Head.
FLAIR MR.
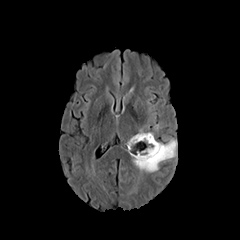
T1-weighted magnetic resonance.
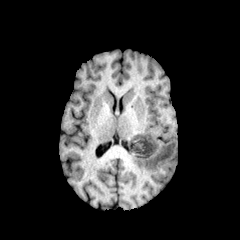
Post-contrast T1-weighted MRI.
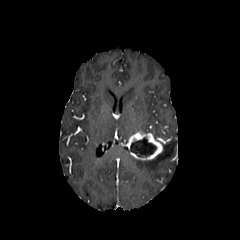
T2-weighted MR.
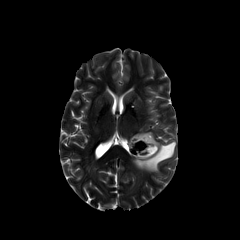
Annotated regions:
- edema: [132,140,176,171]
- non-enhancing tumor core: [130,137,156,157]
- enhancing tumor: [128,132,162,160]